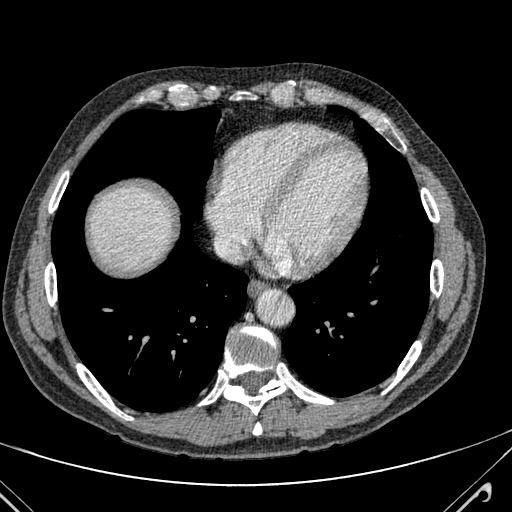

Computed tomography. <segmentation>
  <liver>x1=94, y1=192, x2=168, y2=267</liver>
</segmentation>